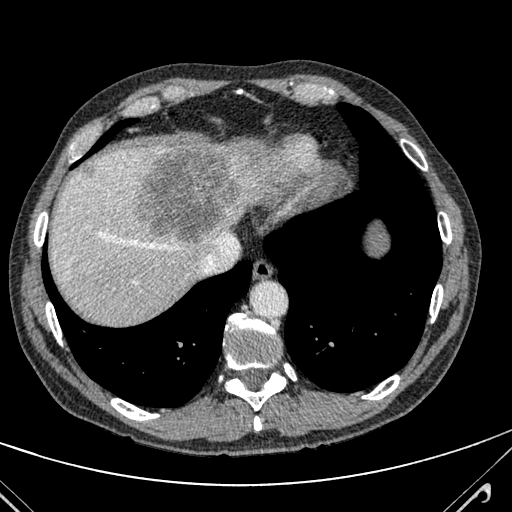

CT slice
2 focal liver lesion regions are located at x1=138 y1=145 x2=241 y2=240, x1=83 y1=164 x2=94 y2=175. The liver is bounded by x1=49 y1=146 x2=264 y2=322.